CT | Slice 29 of 36

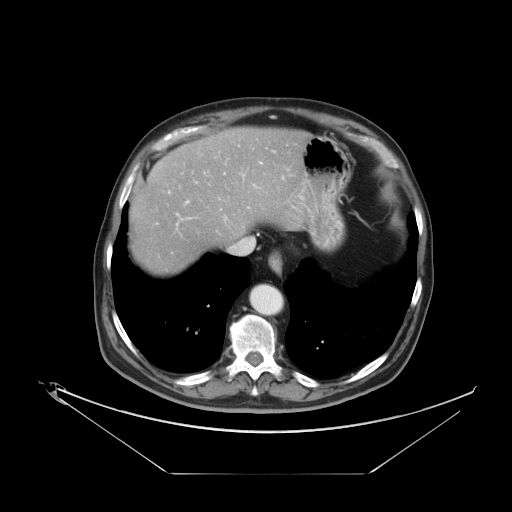

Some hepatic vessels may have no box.
Hepatic vessel: bbox=[228, 238, 254, 254]; bbox=[254, 185, 258, 187]; bbox=[225, 217, 226, 219]; bbox=[242, 174, 244, 176].